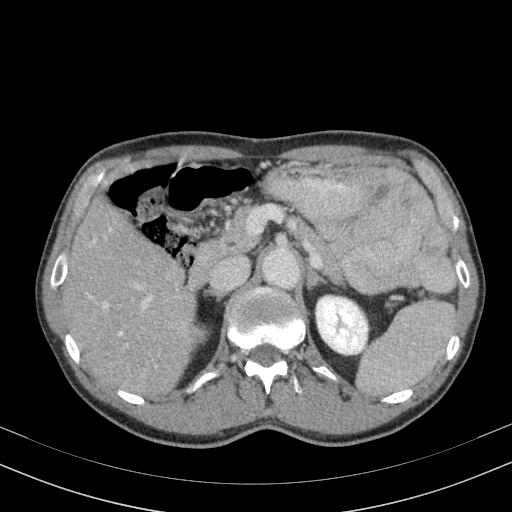 CT slice | Image size 512x512

Liver: [63,186,196,398].
Kidney: [316,297,367,353].